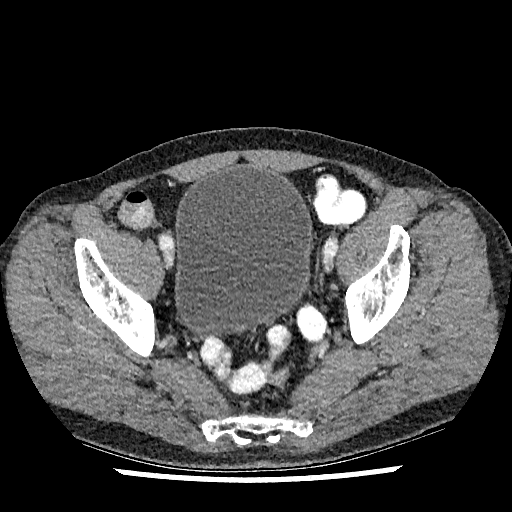
512x512, Lower abdomen, CT
Segmented structures:
* urinary bladder: [174,167,310,335]